Liver, CT image

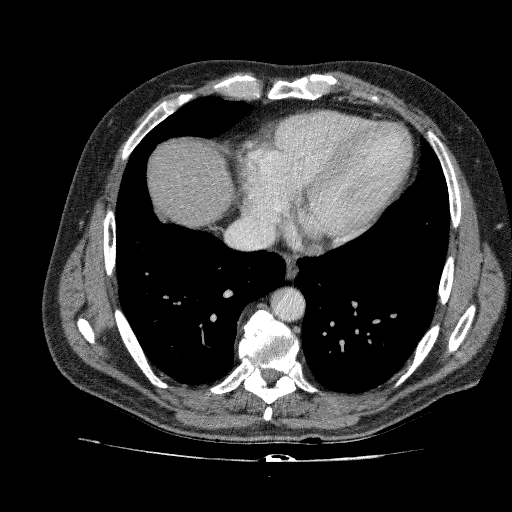 Liver = rect(147, 137, 234, 228).